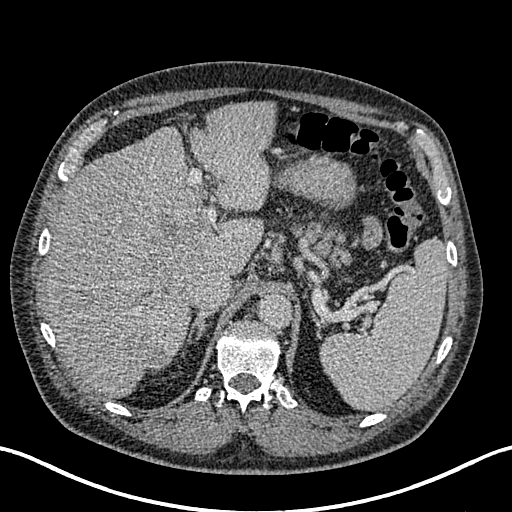 512x512 px, Abdomen, CT image
<segmentation>
  <hepatic_lesion>[79, 291, 95, 309], [122, 331, 163, 370], [235, 154, 259, 176], [131, 218, 205, 306]</hepatic_lesion>
  <liver>[192, 101, 278, 209], [45, 127, 263, 396]</liver>
</segmentation>